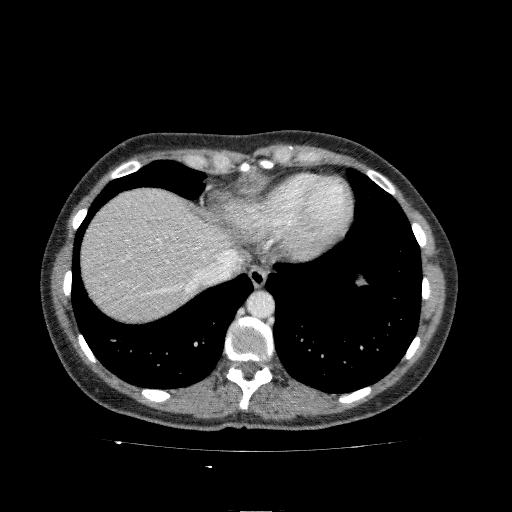 512x512 | CT scan slice

{"liver": ["box=[81, 188, 243, 320]"]}